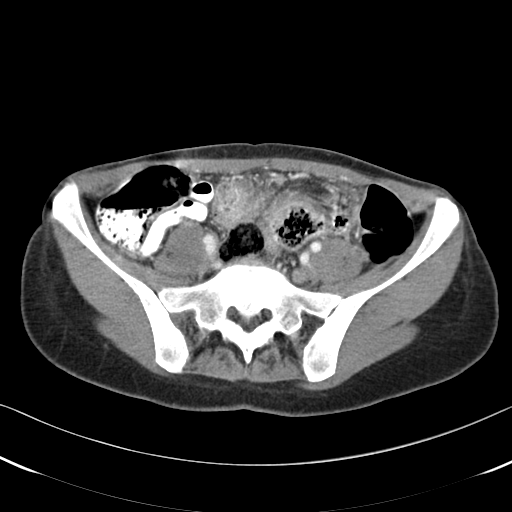
512x512; CT scan slice
Annotated regions:
- colon tumor: (211,179,258,226), (265,196,319,229)